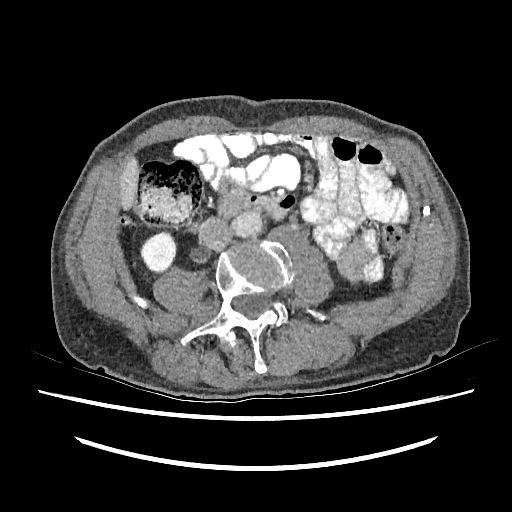 Liver. Computed tomography.
{"liver": ["box(121, 158, 136, 208)"], "kidney": ["box(142, 233, 175, 271)"]}